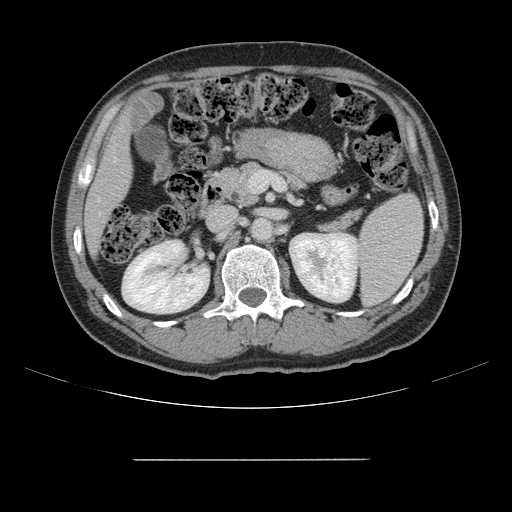

CT slice
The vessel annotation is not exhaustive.
Hepatic vessel at (x1=98, y1=198, x2=99, y2=201), (x1=114, y1=158, x2=115, y2=162).